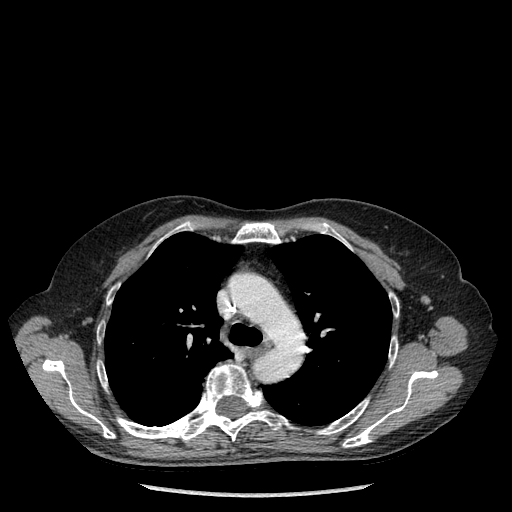

CT image

Lung at 104:232:261:426, 263:234:391:425.
Bone at 316:398:368:434, 97:322:104:342, 106:288:113:304, 389:292:399:317, 343:370:438:447, 42:358:115:438, 388:336:397:366, 150:221:192:253, 117:364:296:440, 232:223:280:243, 97:360:107:390, 320:223:352:250.